Computed tomography; Field of view 700 mm wide, 3.27 mm slice spacing

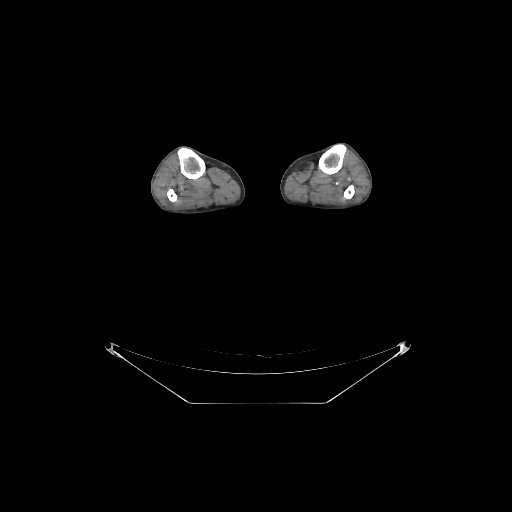 bone: 177,148,205,179; 319,144,346,174; 167,189,176,201; 344,185,354,198